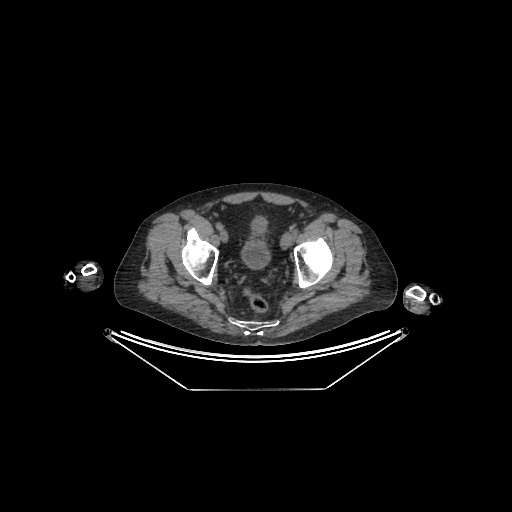 CT image | 512x512

Urinary bladder = <bbox>241, 215, 270, 269</bbox>.